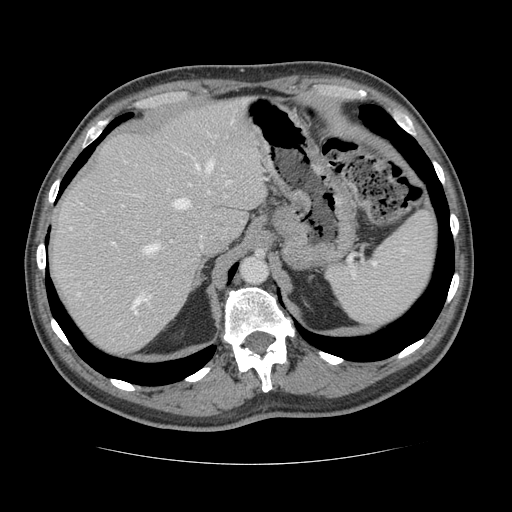
Liver | CT
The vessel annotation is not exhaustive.
hepatic vessel: l=173, t=198, r=189, b=208; l=226, t=181, r=230, b=182; l=231, t=120, r=232, b=122; l=207, t=191, r=209, b=193; l=206, t=160, r=213, b=172; l=194, t=162, r=198, b=168; l=168, t=189, r=169, b=190; l=144, t=243, r=159, b=253; l=77, t=293, r=79, b=294; l=158, t=230, r=159, b=232; l=111, t=241, r=114, b=243; l=131, t=292, r=150, b=313